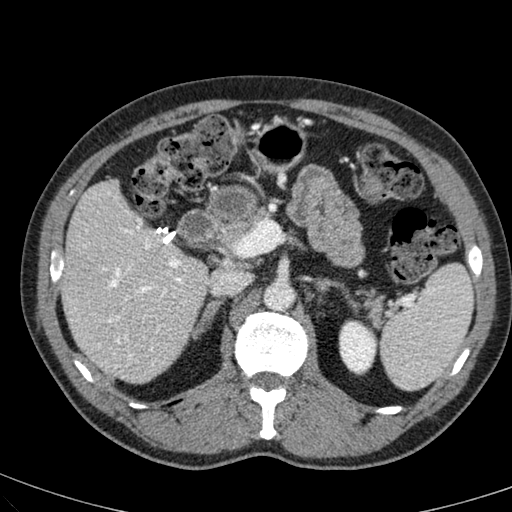
CT
Liver = [62, 182, 207, 381].
Kidney = [340, 322, 374, 370].